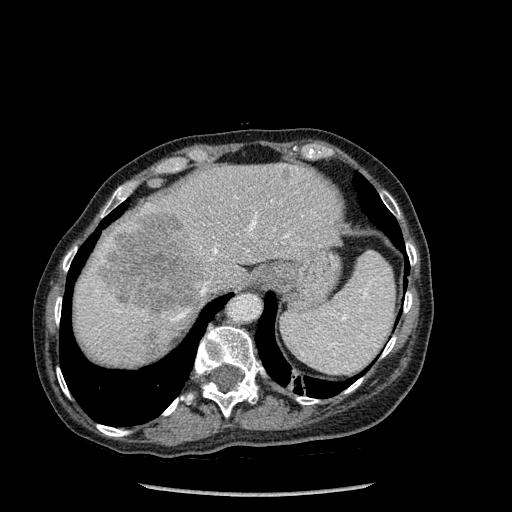 CT
Annotated regions:
• liver lesion: bbox=[144, 328, 161, 353]; bbox=[282, 169, 290, 181]; bbox=[98, 212, 207, 315]
• lung: bbox=[353, 173, 404, 251]; bbox=[255, 292, 352, 398]; bbox=[59, 202, 227, 426]
• bone: bbox=[54, 297, 61, 324]; bbox=[162, 393, 193, 415]; bbox=[63, 246, 77, 271]; bbox=[381, 336, 396, 357]; bbox=[381, 193, 400, 217]; bbox=[344, 378, 363, 393]; bbox=[195, 326, 264, 417]; bbox=[97, 424, 128, 436]; bbox=[101, 187, 127, 217]; bbox=[406, 242, 416, 265]; bbox=[56, 367, 69, 397]; bbox=[296, 396, 318, 404]; bbox=[404, 291, 412, 313]
• liver: bbox=[73, 163, 345, 368]